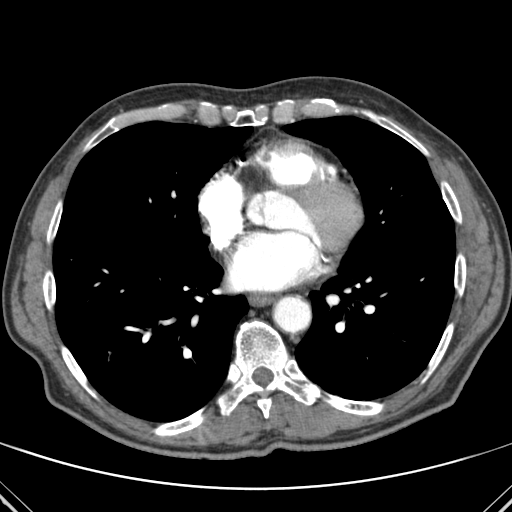
Chest, CT image
2 lung regions appear at (53,121,252,421), (283,116,455,399). 14 bone regions are located at (366,112,428,154), (217,320,321,414), (85,118,118,149), (454,254,465,295), (441,181,461,223), (312,99,336,108), (324,395,383,415), (43,271,55,308), (154,409,204,435), (426,324,453,376), (230,110,266,126), (62,347,95,396), (257,396,271,418), (47,202,61,241).